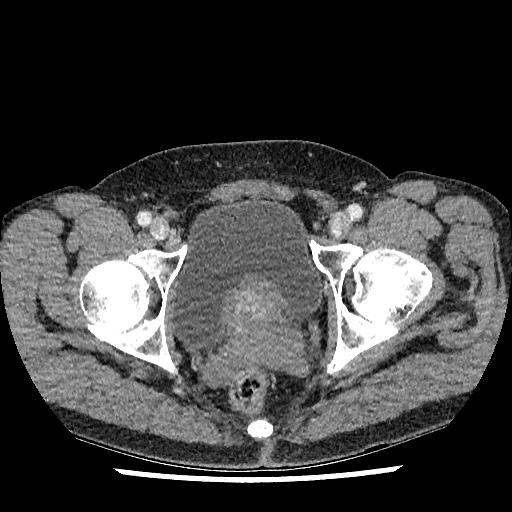 Computed tomography | Pelvis
Urinary bladder at box(172, 198, 323, 349).